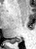 MR image. 36x49. Posterior hippocampus = <bbox>8, 38, 21, 42</bbox>.